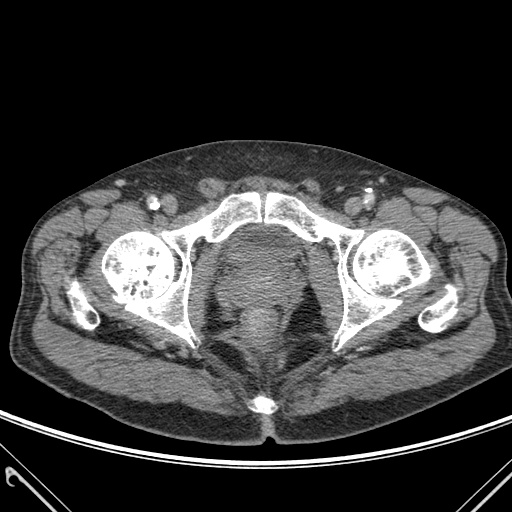
CT

Bone = bbox(418, 285, 457, 331); bbox(253, 397, 273, 413); bbox(102, 192, 430, 349); bbox(68, 281, 98, 329).